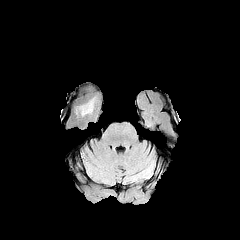
FLAIR MRI.
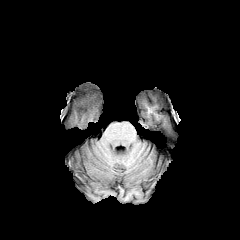
T1-weighted MRI.
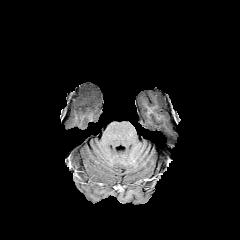
Post-contrast T1-weighted MRI.
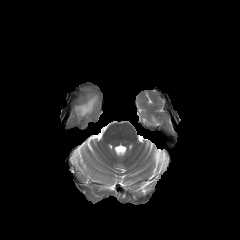
T2-weighted MR image of the same slice.
edema: x1=78, y1=97, x2=95, y2=116